Slice index 69. Image size 240x240.
FLAIR magnetic resonance.
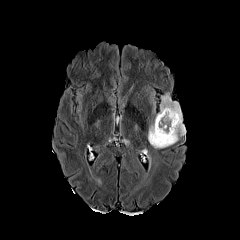
T1-weighted MR.
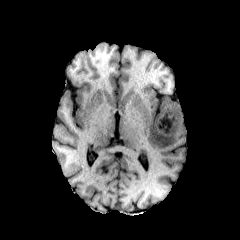
Post-contrast T1-weighted MRI.
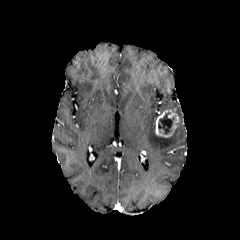
T2-weighted MRI.
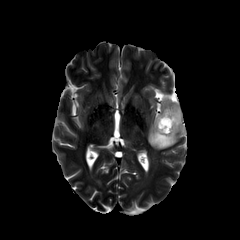
Non-enhancing tumor core: bounding box [x1=158, y1=112, x2=174, y2=133].
Enhancing tumor: bounding box [x1=154, y1=109, x2=179, y2=137].
Edema: bounding box [x1=148, y1=96, x2=185, y2=150].